Slice 37/101 | Image size 512x512 | CT slice 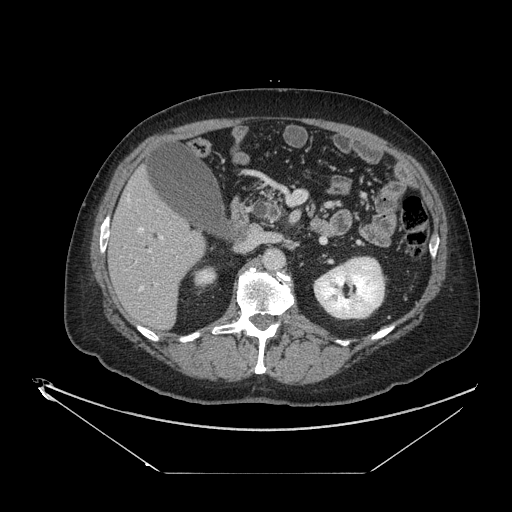
Pancreas = (left=267, top=198, right=282, bottom=220).